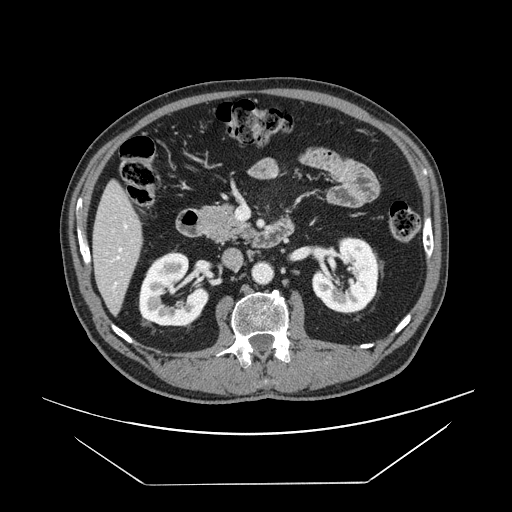

CT scan slice

pancreas: box(200, 202, 255, 244)